Image width 240 mm. 240x240 px.
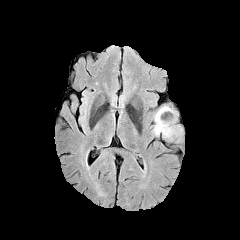
FLAIR MR image.
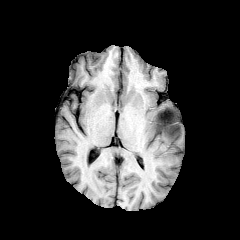
Same slice, T1-weighted MR.
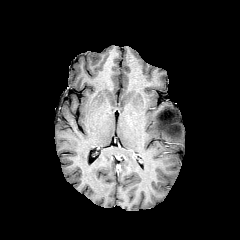
Post-contrast T1-weighted MR.
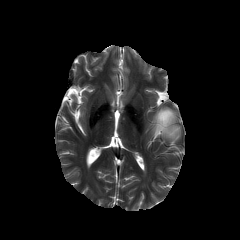
Same slice, T2-weighted MR image.
The edema is at [x1=151, y1=107, x2=181, y2=139]. The non-enhancing tumor core appears at [x1=161, y1=119, x2=171, y2=129].